Field of view 353x353 mm, CT image, Slice 28/96

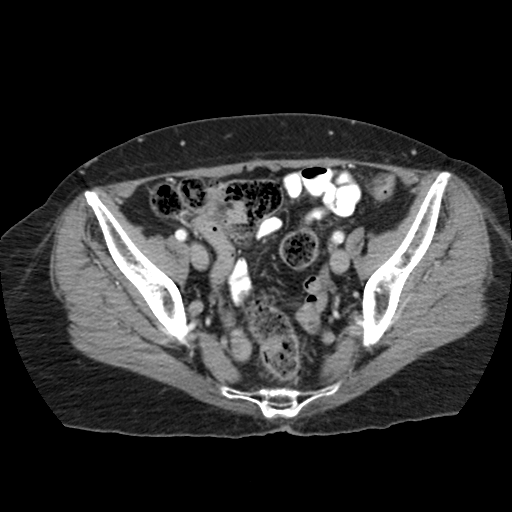

Annotated regions:
- colon tumor: x1=260, y1=337, x2=281, y2=356